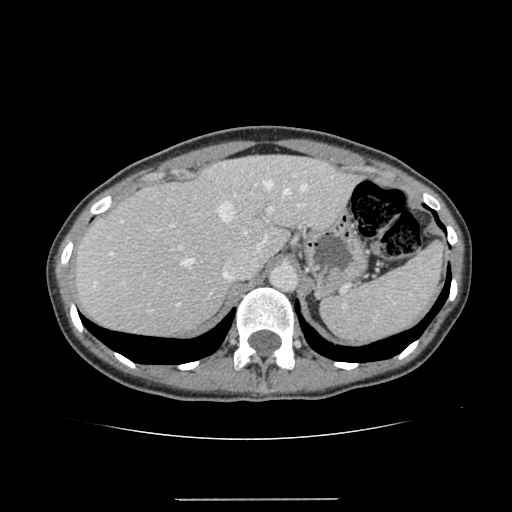 CT scan slice, Image size 512x512
liver:
  - 76, 155, 361, 336